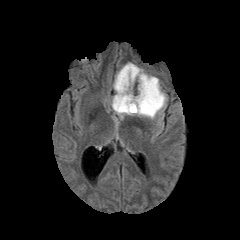
FLAIR MRI.
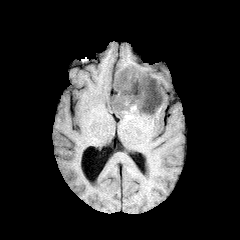
T1-weighted MRI.
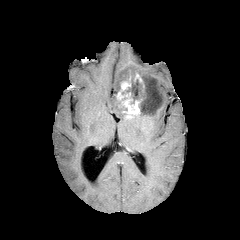
Post-contrast T1-weighted magnetic resonance.
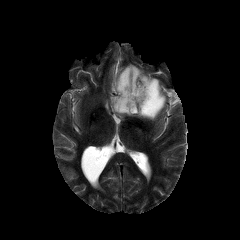
T2-weighted magnetic resonance.
Annotated regions:
- edema: x1=110 y1=62 x2=168 y2=120
- non-enhancing tumor core: x1=114 y1=100 x2=127 y2=112, x1=122 y1=70 x2=156 y2=113
- enhancing tumor: x1=116 y1=78 x2=142 y2=113